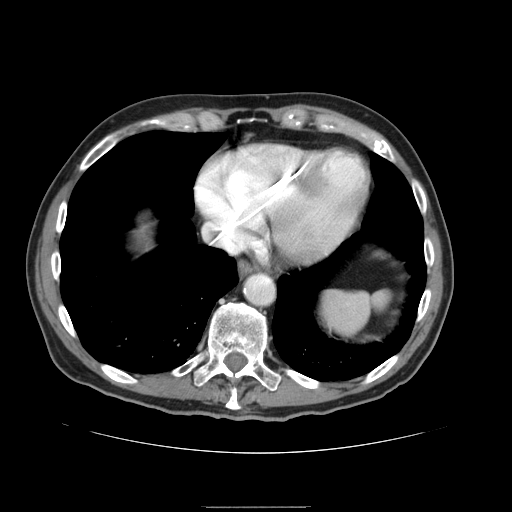 CT slice; Abdomen
<segmentation>
  <spleen>x1=318 y1=291 x2=391 y2=336</spleen>
</segmentation>